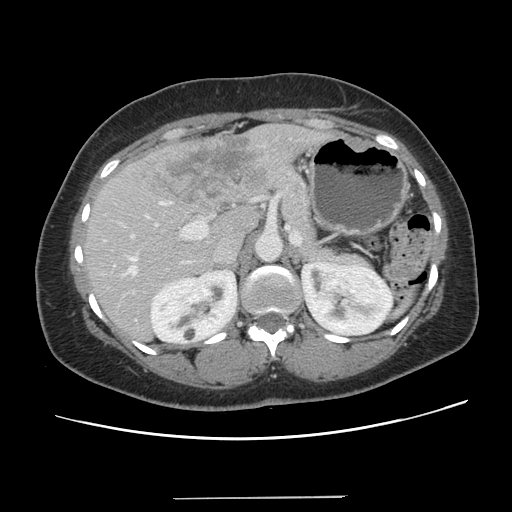 Computed tomography | 512x512 px | Abdomen

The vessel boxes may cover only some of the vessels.
Liver tumor: bounding box box=[157, 136, 263, 203].
Hepatic vessel: bounding box box=[182, 222, 195, 238]; box=[160, 201, 170, 204]; box=[146, 215, 149, 218]; box=[129, 257, 136, 261]; box=[114, 265, 115, 266]; box=[195, 220, 207, 238]; box=[155, 223, 157, 225]; box=[123, 265, 136, 275]; box=[131, 235, 134, 237].